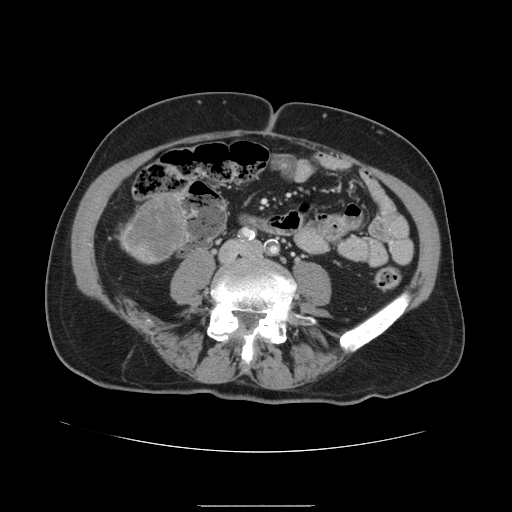
Abdomen | CT slice

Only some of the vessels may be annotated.
Annotated regions:
• liver tumor: 125,195,186,259